FLAIR MR.
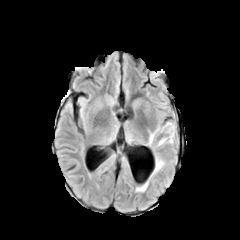
T1-weighted magnetic resonance.
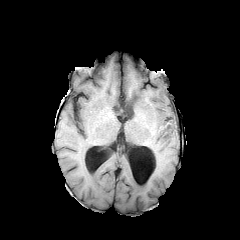
Post-contrast T1-weighted MR.
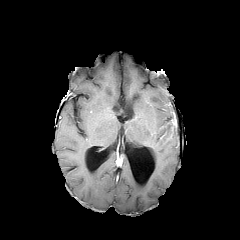
T2-weighted MR.
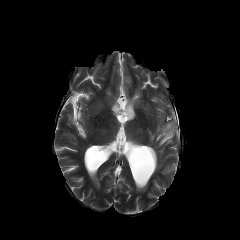
Edema: bbox=[158, 121, 176, 145]; bbox=[146, 132, 154, 149]; bbox=[136, 181, 148, 191]; bbox=[156, 121, 171, 135]; bbox=[151, 152, 164, 176].
Non-enhancing tumor core: bbox=[164, 128, 174, 139].